Slice 77 of 155.
FLAIR MRI.
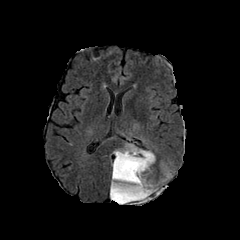
T1-weighted MRI.
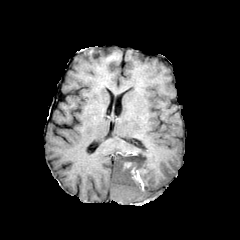
Post-contrast T1-weighted magnetic resonance.
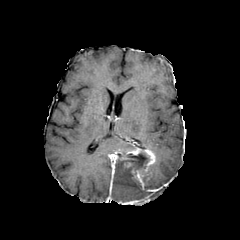
T2-weighted MR image.
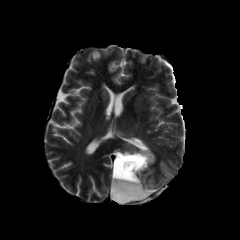
enhancing tumor: box=[112, 152, 119, 177]; box=[142, 150, 154, 165]; box=[119, 200, 139, 204] | edema: box=[141, 164, 159, 187]; box=[114, 144, 137, 153]; box=[114, 182, 144, 193] | non-enhancing tumor core: box=[111, 151, 156, 203]